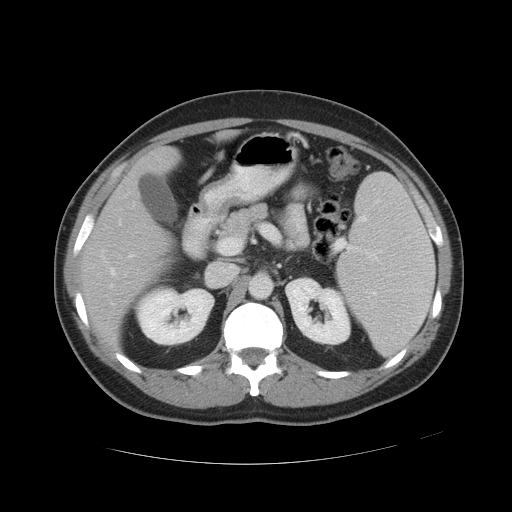
Image size 512x512. CT image. Liver.

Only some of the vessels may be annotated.
5 hepatic vessel regions appear at [133, 202, 134, 204], [110, 284, 112, 286], [119, 219, 121, 224], [110, 267, 114, 274], [129, 254, 134, 256].